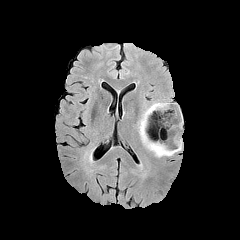
FLAIR MRI.
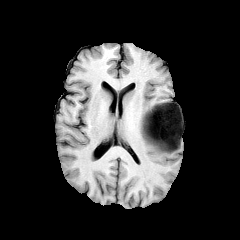
T1-weighted MR image.
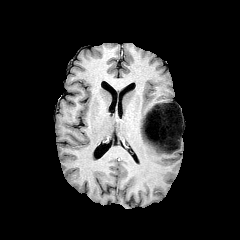
Post-contrast T1-weighted MRI.
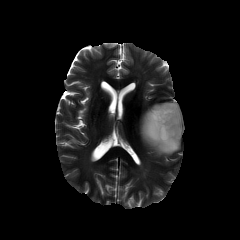
T2-weighted MR image.
non-enhancing tumor core: box(155, 103, 180, 151) | edema: box(172, 103, 182, 133); box(139, 102, 181, 157)